FLAIR magnetic resonance.
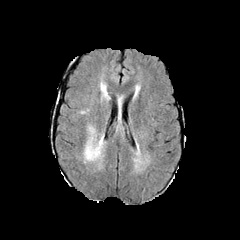
T1-weighted MRI.
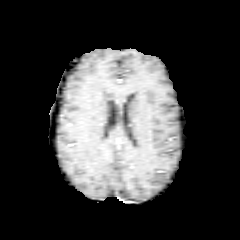
Post-contrast T1-weighted magnetic resonance.
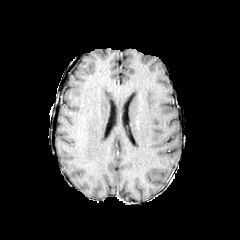
T2-weighted MR image.
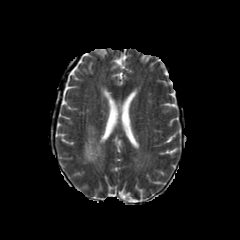
Brain
The edema appears at rect(84, 135, 103, 160).